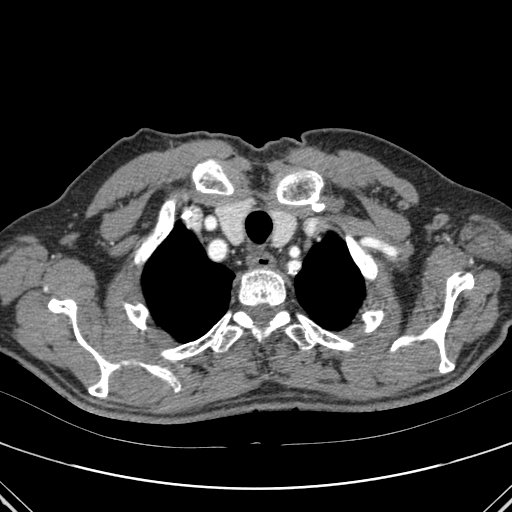 CT image | 512x512 px

lung: x1=142, y1=223, x2=234, y2=342; x1=295, y1=232, x2=364, y2=330 | bone: x1=192, y1=160, x2=233, y2=195; x1=161, y1=311, x2=354, y2=360; x1=181, y1=210, x2=196, y2=226; x1=48, y1=298, x2=116, y2=397; x1=419, y1=272, x2=474, y2=373; x1=239, y1=269, x2=285, y2=307; x1=276, y1=171, x2=323, y2=211; x1=137, y1=199, x2=175, y2=263; x1=124, y1=303, x2=148, y2=329; x1=390, y1=335, x2=413, y2=351; x1=144, y1=364, x2=179, y2=392; x1=362, y1=310, x2=383, y2=332; x1=346, y1=234, x2=377, y2=279